Slice 8 of 38. MR. 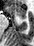

Anterior hippocampus — x1=9, y1=5, x2=26, y2=18.